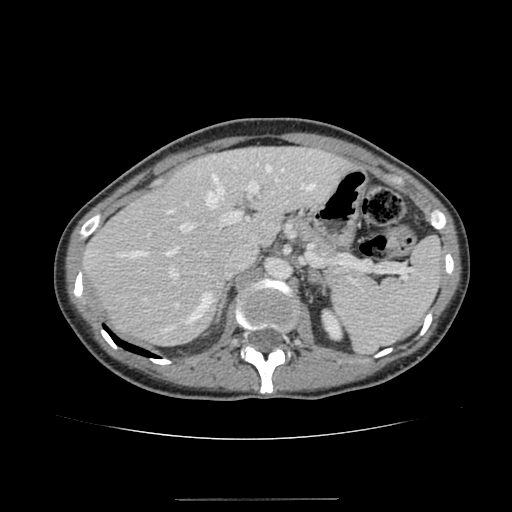

CT | Abdomen
<segmentation>
  <liver>(left=84, top=146, right=355, bottom=345)</liver>
  <kidney>(left=323, top=312, right=340, bottom=337)</kidney>
</segmentation>